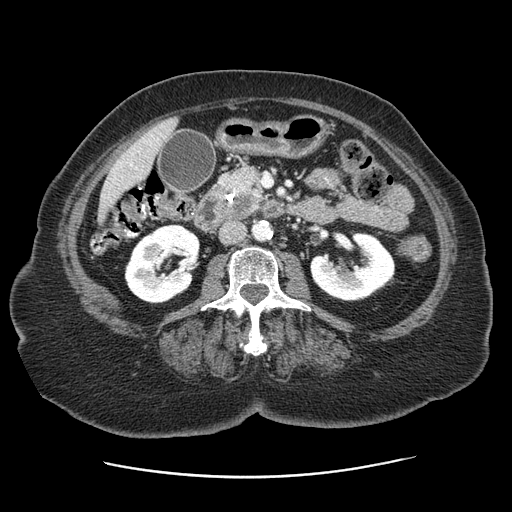

CT scan slice
The pancreatic tumor is at 229 194 254 217. The pancreas is located at 214 164 266 221.